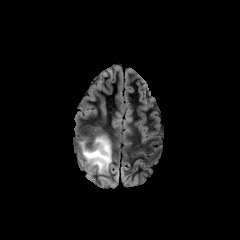
FLAIR MR.
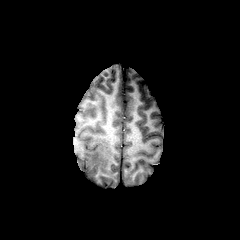
T1-weighted MR.
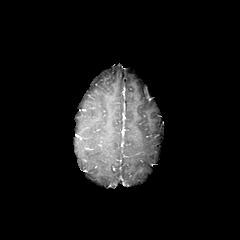
Post-contrast T1-weighted MR.
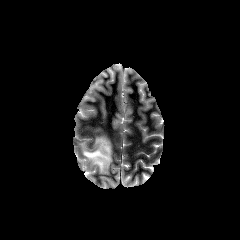
T2-weighted MRI of the same slice.
Brain. 240x240 px.
Edema: bounding box l=83, t=136, r=111, b=174.